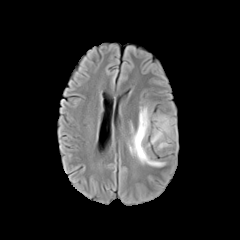
FLAIR magnetic resonance.
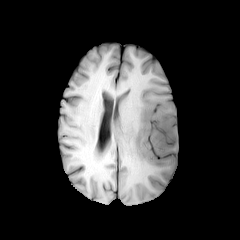
T1-weighted MR image.
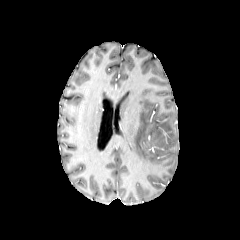
Same slice, post-contrast T1-weighted MRI.
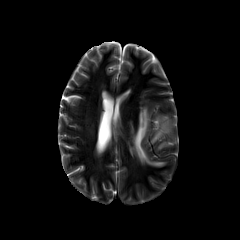
T2-weighted magnetic resonance.
240x240 px
{"edema": ["left=127, top=102, right=177, bottom=167"]}